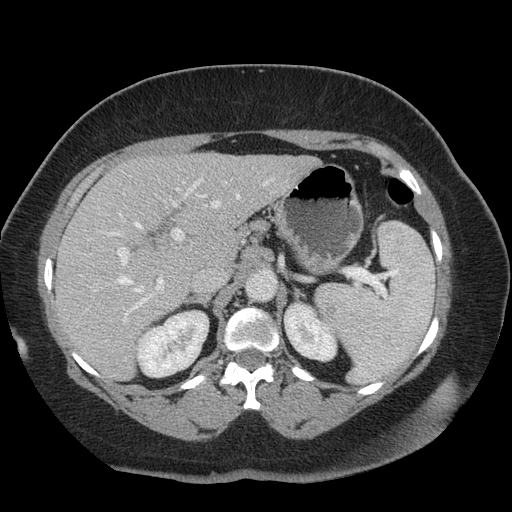
CT. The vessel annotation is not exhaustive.
The most prominent 15 hepatic vessel regions (of 21) appear at x1=157 y1=278 x2=163 y2=291, x1=197 y1=194 x2=205 y2=197, x1=172 y1=201 x2=176 y2=206, x1=118 y1=248 x2=128 y2=263, x1=107 y1=232 x2=121 y2=236, x1=236 y1=195 x2=239 y2=198, x1=186 y1=178 x2=203 y2=195, x1=263 y1=179 x2=274 y2=185, x1=134 y1=286 x2=143 y2=292, x1=124 y1=292 x2=154 y2=323, x1=95 y1=286 x2=98 y2=291, x1=212 y1=201 x2=220 y2=207, x1=118 y1=277 x2=131 y2=284, x1=135 y1=223 x2=141 y2=228, x1=172 y1=229 x2=183 y2=240.